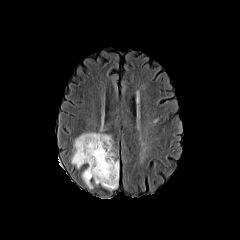
FLAIR MR image.
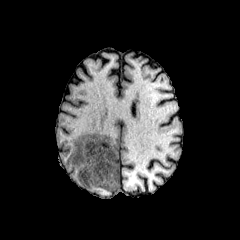
T1-weighted magnetic resonance of the same slice.
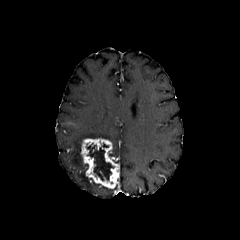
Post-contrast T1-weighted MR image of the same slice.
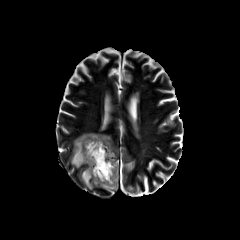
T2-weighted MRI.
Head
enhancing_tumor:
  - [x1=81, y1=138, x2=119, y2=188]
non-enhancing_tumor_core:
  - [x1=86, y1=142, x2=114, y2=181]
edema:
  - [x1=82, y1=170, x2=92, y2=189]
  - [x1=71, y1=133, x2=111, y2=168]